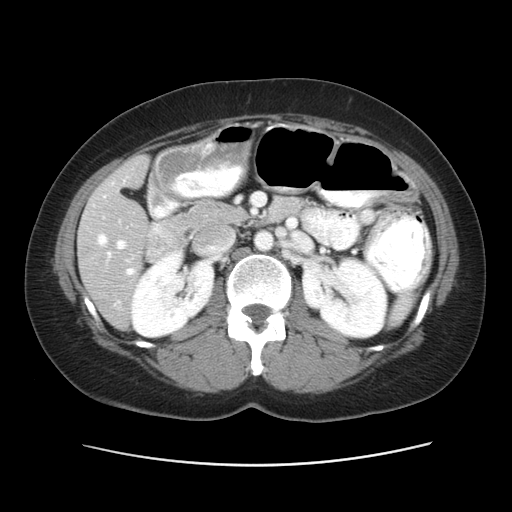
CT scan slice
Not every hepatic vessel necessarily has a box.
Hepatic vessel: bounding box (107,252,110,258), (127,269,133,273), (98,235,106,244), (115,301,119,303), (117,241,124,248), (126,259,128,261).
Liver tumor: bounding box (79,246,92,258).